512x512 | Liver | CT slice

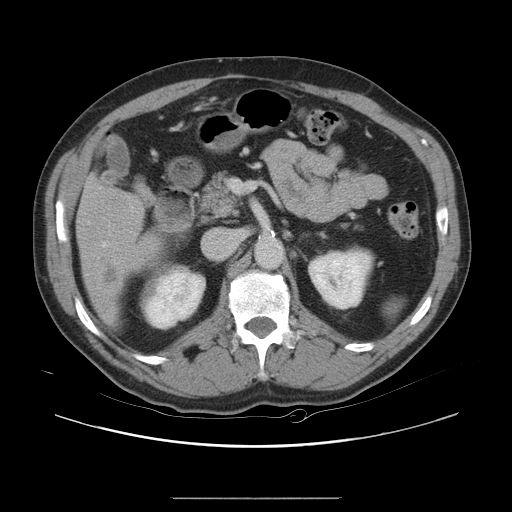

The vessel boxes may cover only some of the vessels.
The hepatic vessel is located at x1=102 y1=242 x2=106 y2=247. The liver tumor appears at x1=99 y1=258 x2=119 y2=288.